Computed tomography.

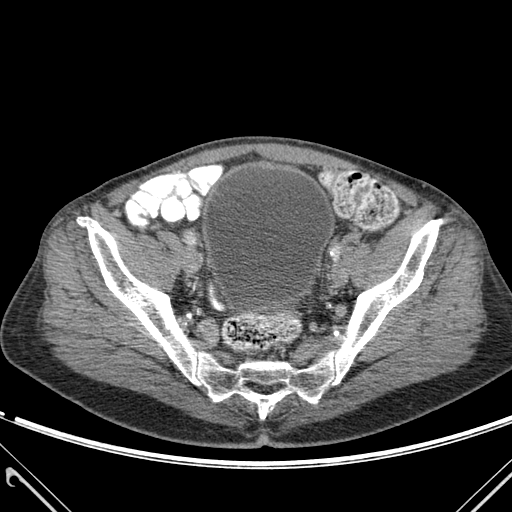

Annotated regions:
- urinary bladder: [206, 168, 331, 308]
- bone: [77, 217, 442, 418]